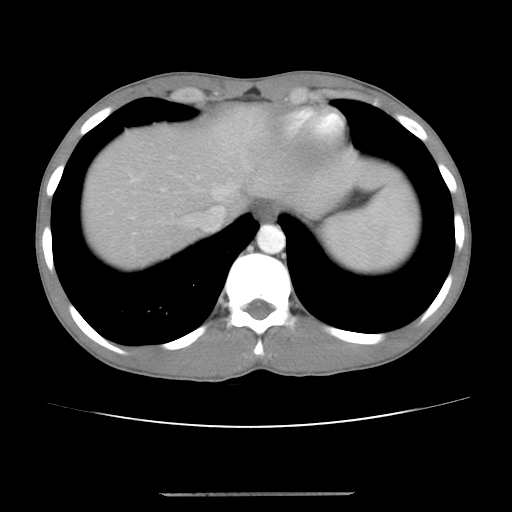 Liver; 512x512; CT slice
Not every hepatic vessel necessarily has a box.
Hepatic vessel: (x1=185, y1=204, x2=224, y2=228), (x1=211, y1=182, x2=235, y2=201), (x1=238, y1=148, x2=246, y2=167).